Field of view 240 mm wide, 1.00 mm slice spacing; Slice 55/155
FLAIR MRI.
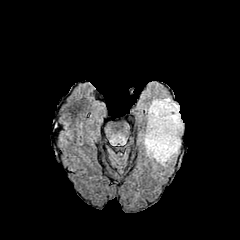
T1-weighted magnetic resonance.
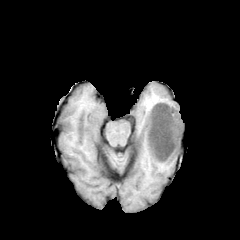
Post-contrast T1-weighted MRI.
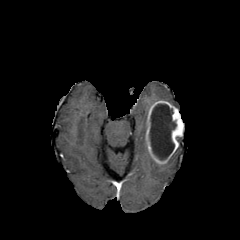
T2-weighted magnetic resonance.
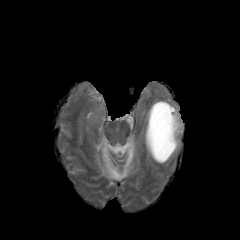
{
  "non-enhancing_tumor_core": [
    "150:104:175:159"
  ],
  "edema": [
    "150:98:178:107",
    "143:136:154:161"
  ],
  "enhancing_tumor": [
    "144:100:183:163"
  ]
}